Image width 409 mm, CT

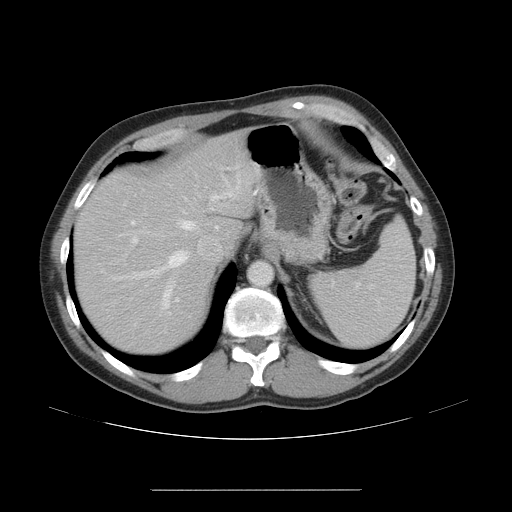

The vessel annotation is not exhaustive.
14 hepatic vessel regions are located at {"x1": 215, "y1": 226, "x2": 218, "y2": 229}, {"x1": 163, "y1": 280, "x2": 174, "y2": 308}, {"x1": 237, "y1": 180, "x2": 240, "y2": 183}, {"x1": 114, "y1": 267, "x2": 165, "y2": 280}, {"x1": 131, "y1": 220, "x2": 134, "y2": 224}, {"x1": 181, "y1": 221, "x2": 194, "y2": 229}, {"x1": 211, "y1": 192, "x2": 234, "y2": 200}, {"x1": 220, "y1": 167, "x2": 222, "y2": 169}, {"x1": 175, "y1": 298, "x2": 178, "y2": 301}, {"x1": 132, "y1": 238, "x2": 137, "y2": 244}, {"x1": 236, "y1": 165, "x2": 238, "y2": 168}, {"x1": 169, "y1": 251, "x2": 187, "y2": 266}, {"x1": 209, "y1": 204, "x2": 213, "y2": 210}, {"x1": 236, "y1": 186, "x2": 239, "y2": 193}.